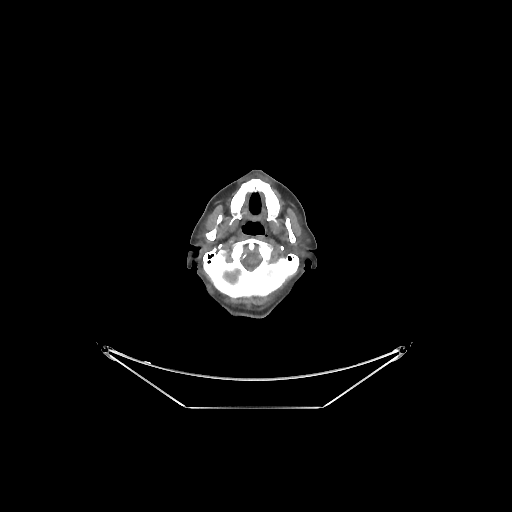

CT scan slice, 512x512
<segmentation>
  <brain>{"x1": 223, "y1": 269, "x2": 240, "y2": 283}, {"x1": 241, "y1": 253, "x2": 262, "y2": 271}</brain>
  <bone>{"x1": 285, "y1": 218, "x2": 295, "y2": 243}, {"x1": 230, "y1": 179, "x2": 279, "y2": 223}, {"x1": 203, "y1": 238, "x2": 298, "y2": 298}, {"x1": 206, "y1": 215, "x2": 222, "y2": 240}</bone>
</segmentation>